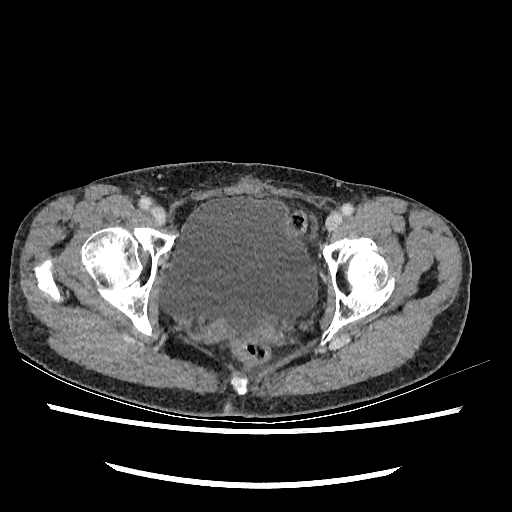 Lower abdomen, CT scan slice, Image size 512x512
Urinary bladder: bounding box <bbox>158, 196, 317, 339</bbox>.